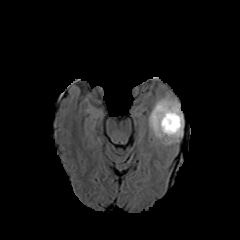
FLAIR MRI.
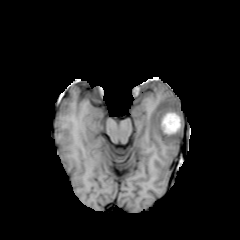
T1-weighted magnetic resonance.
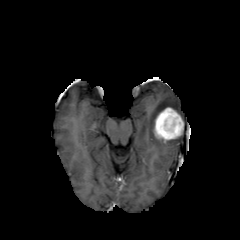
Post-contrast T1-weighted MRI of the same slice.
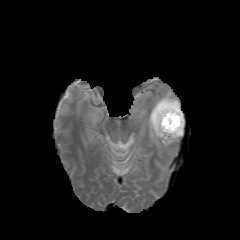
Same slice, T2-weighted MRI.
Enhancing tumor = (x1=162, y1=112, x2=180, y2=133).
Non-enhancing tumor core = (x1=152, y1=100, x2=177, y2=131).
Edema = (x1=140, y1=91, x2=184, y2=149).